FLAIR MR.
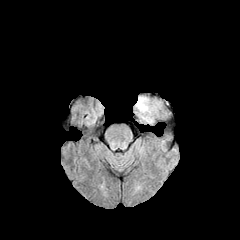
T1-weighted magnetic resonance.
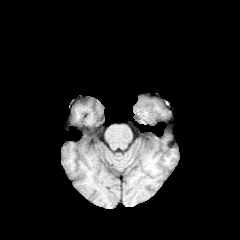
Post-contrast T1-weighted MR.
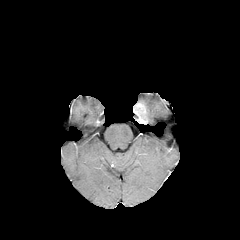
T2-weighted magnetic resonance.
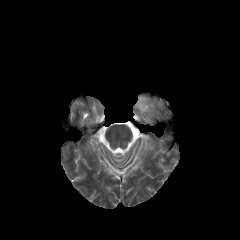
Head, 240x240
The edema is bounded by x1=137 y1=95 x2=162 y2=124. The enhancing tumor lies within x1=136 y1=103 x2=146 y2=123. The non-enhancing tumor core is at x1=138 y1=100 x2=150 y2=122.